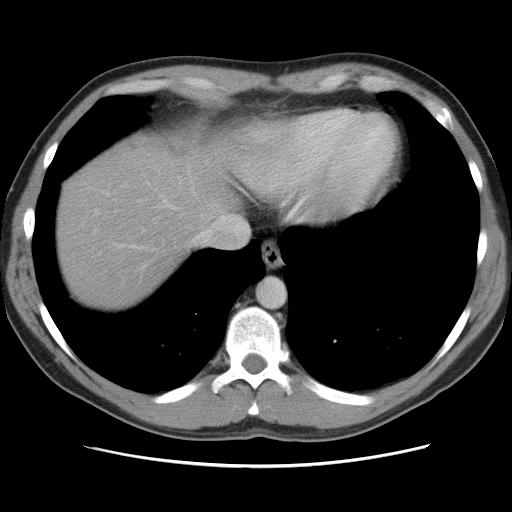 Image size 512x512, Computed tomography

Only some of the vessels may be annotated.
{"hepatic_vessel": ["box=[195, 236, 198, 240]"]}